CT 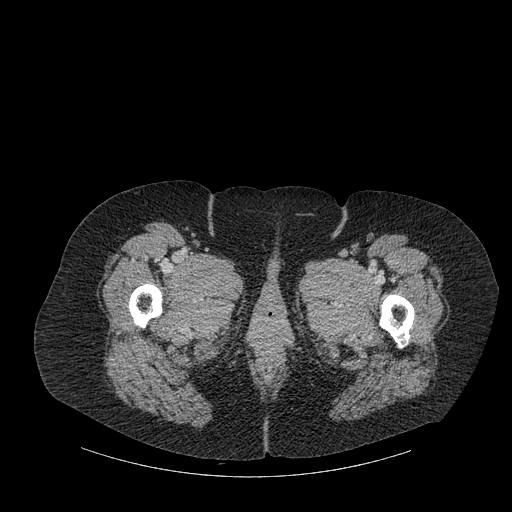

Bone at [380,294,414,347], [129,284,161,327].